240x240. Brain.
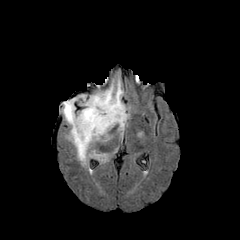
FLAIR MRI.
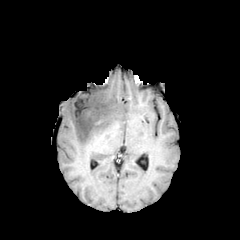
T1-weighted MR image.
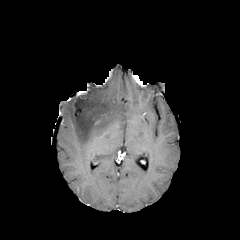
Same slice, post-contrast T1-weighted MR image.
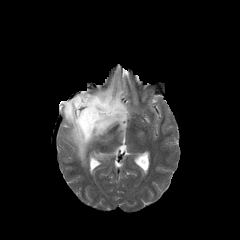
T2-weighted MR.
Findings:
* edema: 60,79,129,164
* non-enhancing tumor core: 66,94,107,138